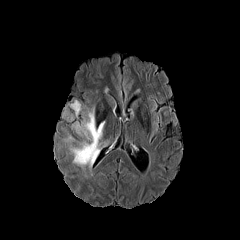
FLAIR MR.
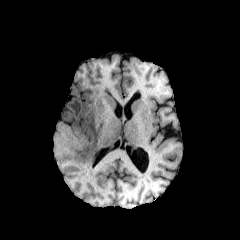
Same slice, T1-weighted MR image.
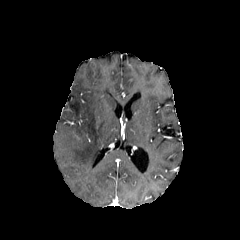
Post-contrast T1-weighted MRI.
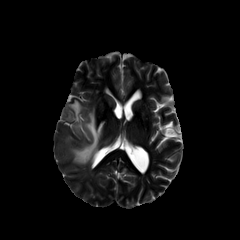
T2-weighted MRI of the same slice.
Head
2 edema regions are bounded by left=72, top=109, right=105, bottom=168; left=69, top=100, right=80, bottom=116.